512x512 | Liver | CT image | Slice index 434 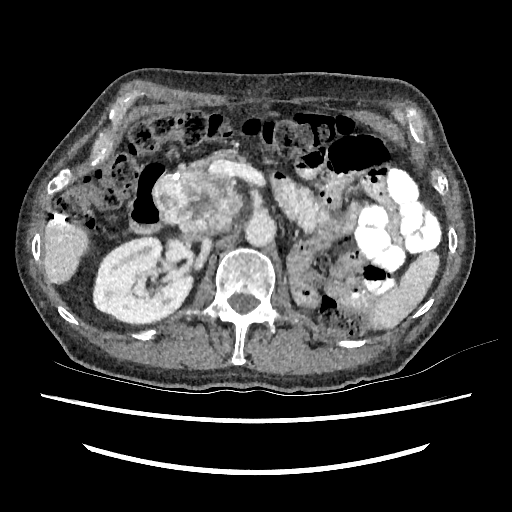

liver: 44:221:88:283 | kidney: 94:238:192:323